CT | Image width 351 mm
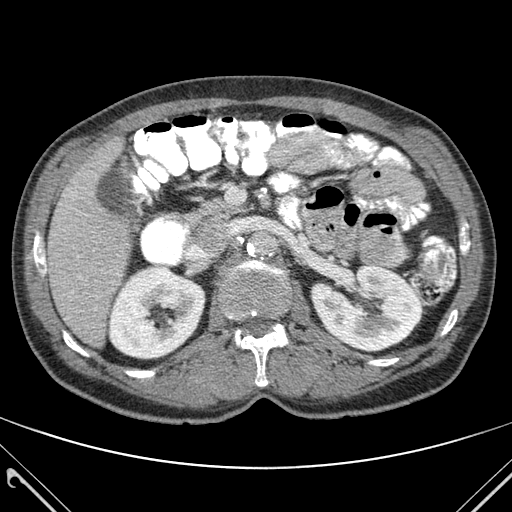 <segmentation>
  <bone>[64,332,87,355], [461,225,469,251], [34,232,45,270], [235,324,287,386], [370,358,397,365], [224,261,285,317], [442,310,456,334], [126,371,153,377]</bone>
  <kidney>[312,266,421,350], [110,267,204,357]</kidney>
  <liver>[47,138,131,346]</liver>
</segmentation>